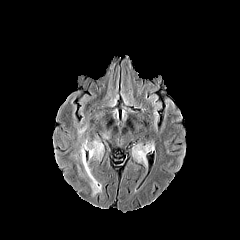
FLAIR MR.
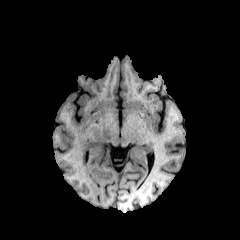
T1-weighted MR of the same slice.
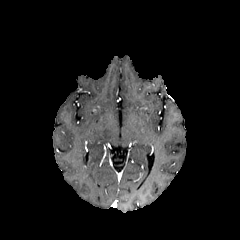
Post-contrast T1-weighted MR image.
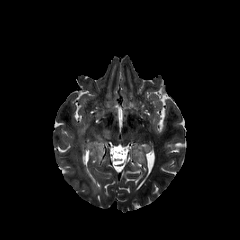
Same slice, T2-weighted MR.
Head.
<segmentation>
  <edema>region(81, 143, 86, 165); region(89, 143, 102, 157); region(132, 143, 152, 165); region(85, 167, 101, 193)</edema>
</segmentation>